Image size 512x512 | Computed tomography 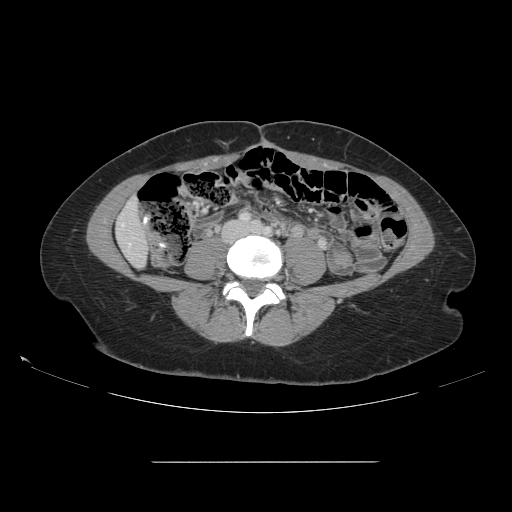 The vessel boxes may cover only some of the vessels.
{
  "hepatic_vessel": [
    "x1=122, y1=224, x2=123, y2=226",
    "x1=128, y1=243, x2=130, y2=246"
  ]
}